FLAIR magnetic resonance.
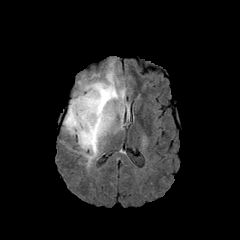
T1-weighted MR image.
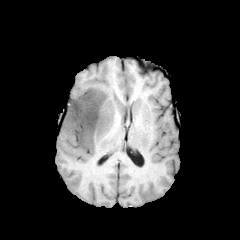
Post-contrast T1-weighted MR.
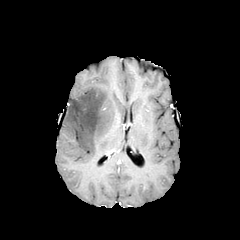
T2-weighted MR image.
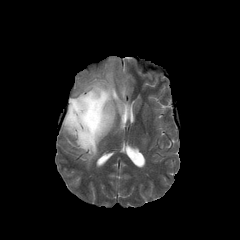
edema: x1=63, y1=63, x2=129, y2=165 | non-enhancing tumor core: x1=69, y1=89, x2=109, y2=140